Image width 240 mm. Slice index 79. Image size 240x240.
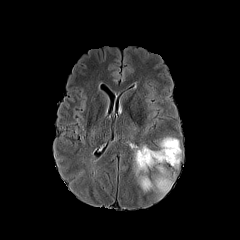
FLAIR MR image.
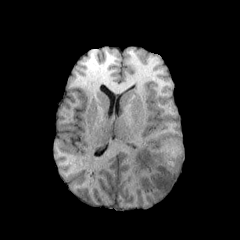
T1-weighted MR.
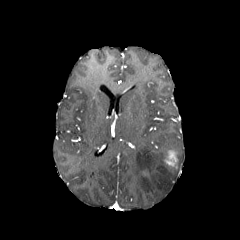
Same slice, post-contrast T1-weighted MR.
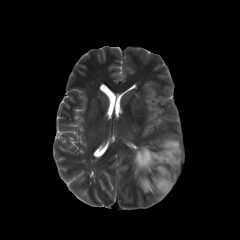
T2-weighted MRI.
<segmentation>
  <edema>left=134, top=139, right=180, bottom=196</edema>
  <enhancing_tumor>left=163, top=148, right=178, bottom=169</enhancing_tumor>
</segmentation>